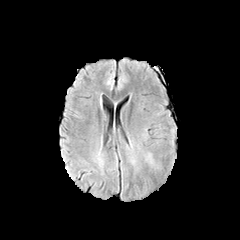
FLAIR magnetic resonance.
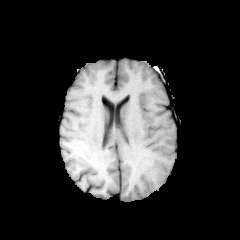
T1-weighted MRI.
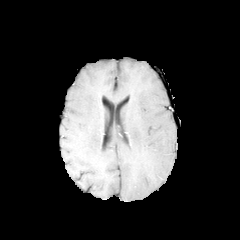
Post-contrast T1-weighted MR image.
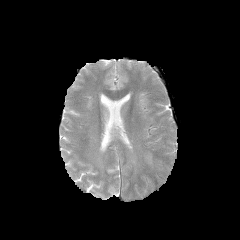
Same slice, T2-weighted MRI.
Brain
The edema is at left=145, top=153, right=153, bottom=163.